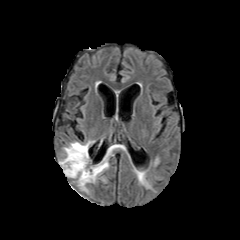
FLAIR MR.
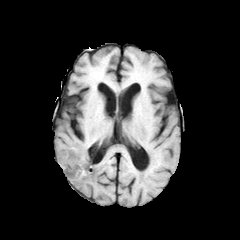
Same slice, T1-weighted MRI.
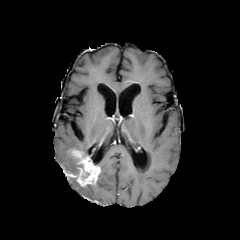
Post-contrast T1-weighted MR image.
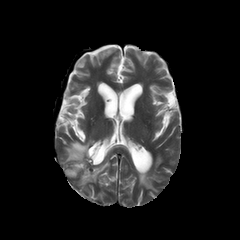
Same slice, T2-weighted MR image.
Head | 240x240 px
{
  "enhancing_tumor": [
    "[64,150,100,185]"
  ],
  "non-enhancing_tumor_core": [
    "[64,155,82,175]"
  ],
  "edema": [
    "[61,140,89,170]",
    "[97,158,108,175]",
    "[135,168,150,187]"
  ]
}